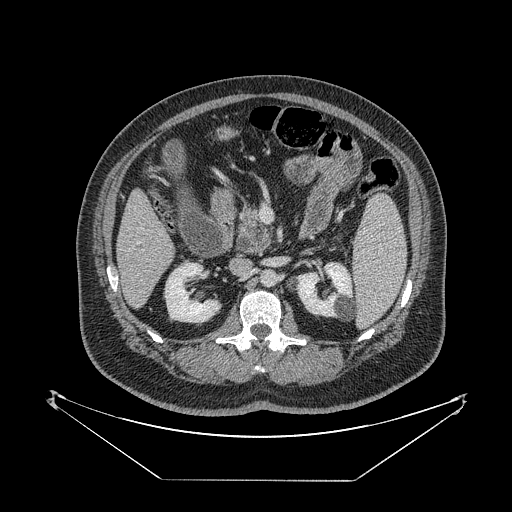

CT image

<segmentation>
  <pancreas><bbox>236, 208, 271, 254</bbox></pancreas>
</segmentation>